Slice 28 of 42 | Image size 39x41 | MR image | Medial temporal lobe
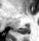 Posterior hippocampus: left=16, top=26, right=28, bottom=34.